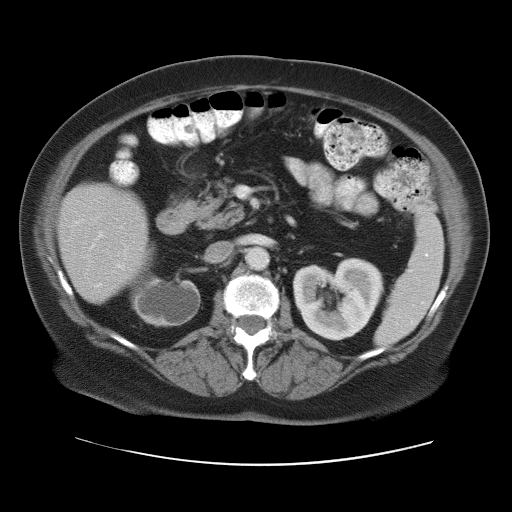
CT, 512x512
Spleen = (375, 213, 443, 344).